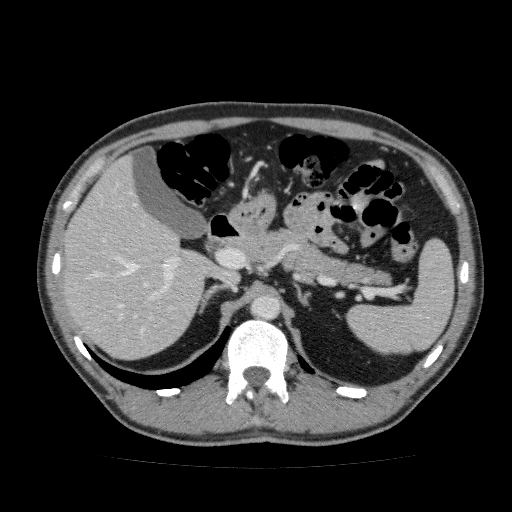
CT scan slice. The liver appears at box(62, 154, 240, 361).